FLAIR MRI.
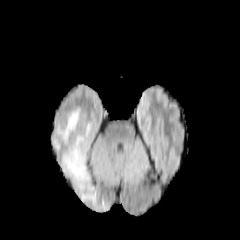
T1-weighted MRI.
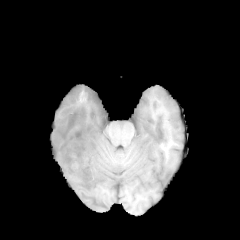
Post-contrast T1-weighted MRI.
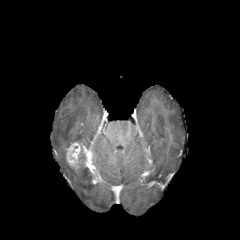
T2-weighted magnetic resonance.
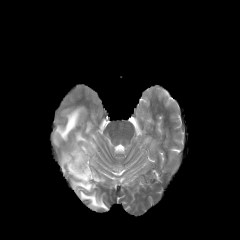
240x240 px
The enhancing tumor is at region(65, 141, 89, 170). 3 edema regions are located at region(53, 107, 84, 151); region(76, 133, 87, 160); region(60, 151, 106, 208). The non-enhancing tumor core is bounded by region(69, 163, 85, 174).